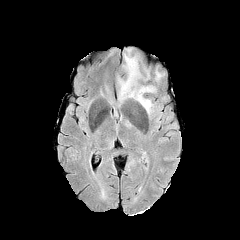
FLAIR MRI.
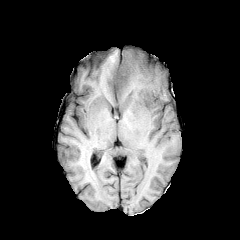
Same slice, T1-weighted MRI.
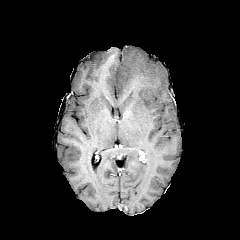
Post-contrast T1-weighted MR.
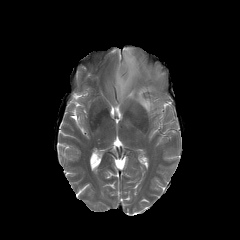
T2-weighted magnetic resonance.
Brain
The edema is at box(117, 49, 156, 117).